Brain. Slice 33 of 155. Image size 240x240.
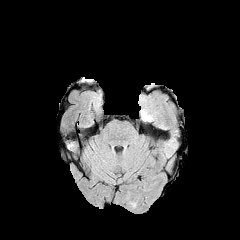
FLAIR magnetic resonance.
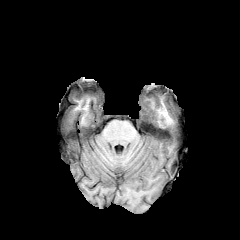
T1-weighted MRI.
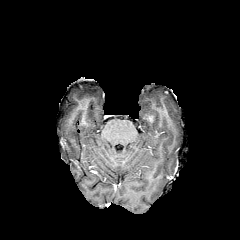
Post-contrast T1-weighted MRI.
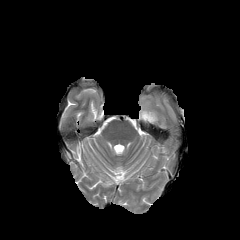
T2-weighted MR of the same slice.
Edema: [140,109,154,121].